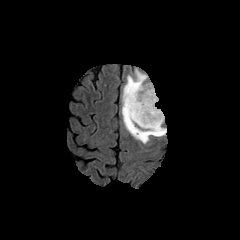
FLAIR MRI.
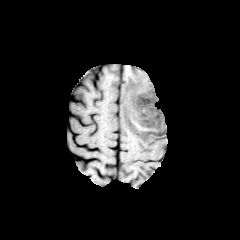
T1-weighted magnetic resonance.
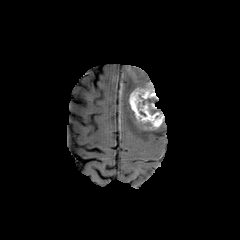
Post-contrast T1-weighted MR.
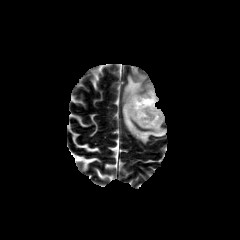
T2-weighted MR of the same slice.
Head
Enhancing tumor — [x1=129, y1=81, x2=164, y2=131].
Non-enhancing tumor core — [x1=142, y1=98, x2=157, y2=104].
Edema — [x1=121, y1=68, x2=166, y2=144].